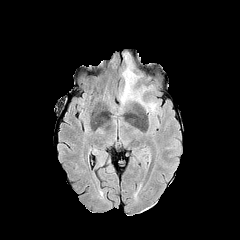
FLAIR MR.
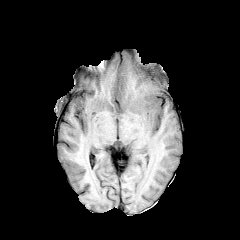
Same slice, T1-weighted MR.
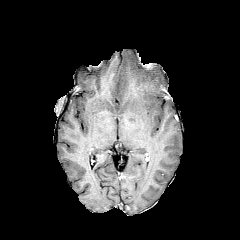
Same slice, post-contrast T1-weighted MR.
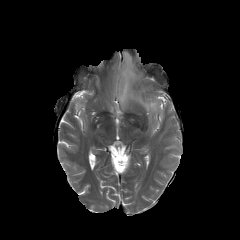
T2-weighted MR image of the same slice.
240x240; Brain
Edema: 119,54,158,122.